Slice 28 of 155. Image width 240 mm.
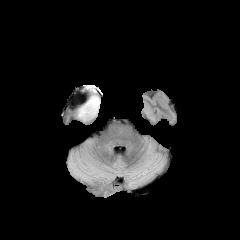
FLAIR MR.
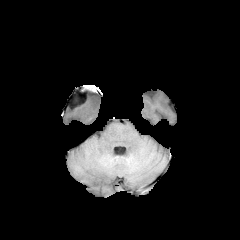
T1-weighted MR image.
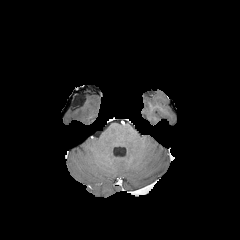
Same slice, post-contrast T1-weighted MR.
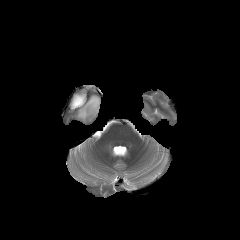
Same slice, T2-weighted magnetic resonance.
<segmentation>
  <edema>box(77, 95, 100, 121)</edema>
</segmentation>